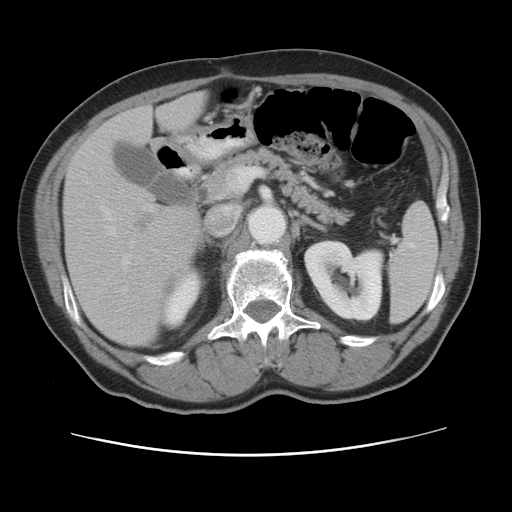
CT slice

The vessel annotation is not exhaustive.
Liver tumor at (left=134, top=214, right=152, bottom=232).
Hepatic vessel at (left=126, top=132, right=134, bottom=136), (left=80, top=203, right=83, bottom=206), (left=122, top=287, right=126, bottom=290), (left=186, top=248, right=188, bottom=250), (left=144, top=203, right=153, bottom=210), (left=151, top=321, right=153, bottom=326).